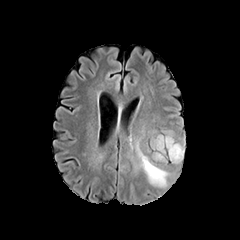
FLAIR MRI.
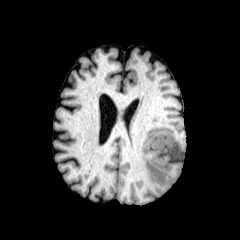
Same slice, T1-weighted MRI.
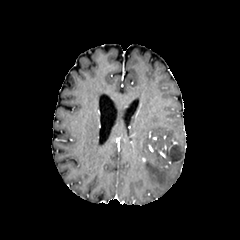
Post-contrast T1-weighted MRI.
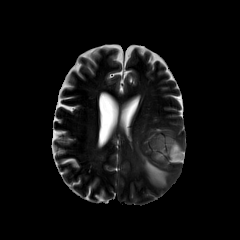
T2-weighted MRI of the same slice.
Brain
• edema: (left=153, top=134, right=184, bottom=161), (left=142, top=156, right=167, bottom=185)